Slice 71 of 141, CT scan slice, 512x512

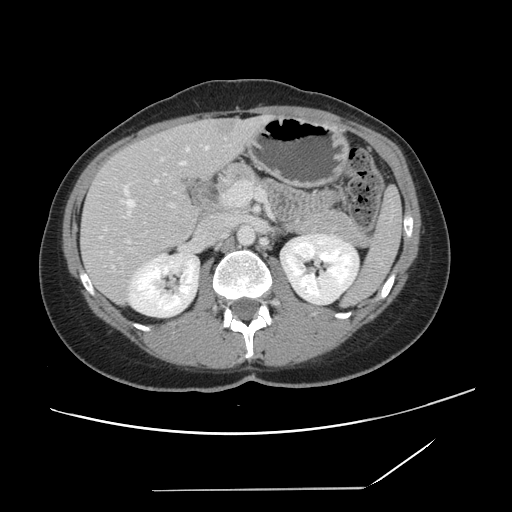

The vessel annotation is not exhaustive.
* hepatic vessel: {"x1": 100, "y1": 237, "x2": 101, "y2": 238}, {"x1": 170, "y1": 203, "x2": 173, "y2": 206}, {"x1": 121, "y1": 198, "x2": 134, "y2": 208}, {"x1": 154, "y1": 180, "x2": 157, "y2": 182}, {"x1": 112, "y1": 266, "x2": 114, "y2": 268}, {"x1": 205, "y1": 147, "x2": 208, "y2": 148}, {"x1": 126, "y1": 240, "x2": 129, "y2": 242}, {"x1": 110, "y1": 251, "x2": 112, "y2": 253}, {"x1": 186, "y1": 148, "x2": 188, "y2": 150}, {"x1": 124, "y1": 211, "x2": 130, "y2": 217}, {"x1": 161, "y1": 158, "x2": 162, "y2": 160}, {"x1": 124, "y1": 184, "x2": 128, "y2": 194}, {"x1": 180, "y1": 161, "x2": 184, "y2": 164}